Lower abdomen | CT | Slice index 30

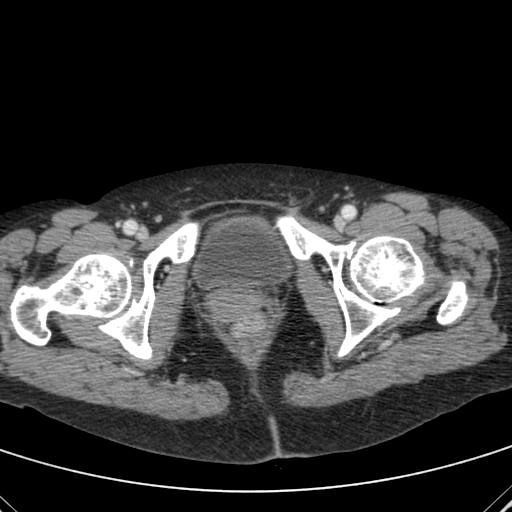
The urinary bladder lies within bbox(193, 214, 295, 289).